FLAIR MRI.
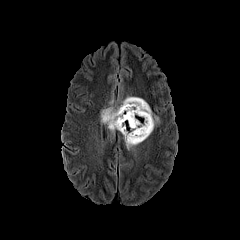
T1-weighted MRI.
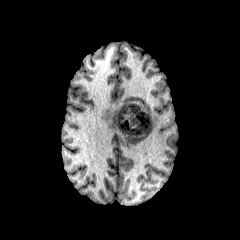
Post-contrast T1-weighted MRI.
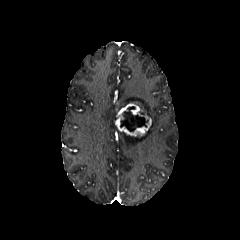
T2-weighted MRI.
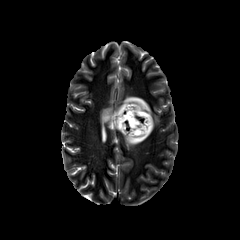
Brain, 240x240 px
Non-enhancing tumor core: left=120, top=106, right=148, bottom=131.
Edema: left=123, top=95, right=160, bottom=149; left=100, top=107, right=116, bottom=131.
Enhancing tumor: left=115, top=101, right=151, bottom=136.